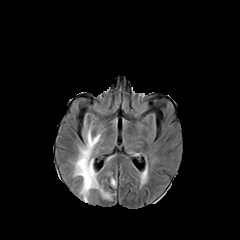
FLAIR MR image.
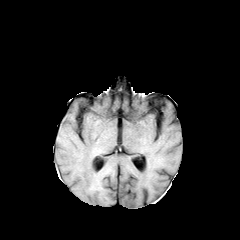
Same slice, T1-weighted MR image.
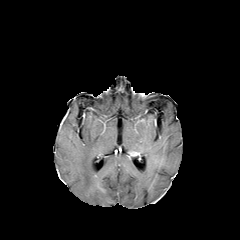
Post-contrast T1-weighted MR of the same slice.
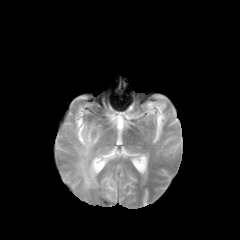
T2-weighted MR.
2 edema regions are located at 108, 177, 116, 188; 73, 126, 115, 201.